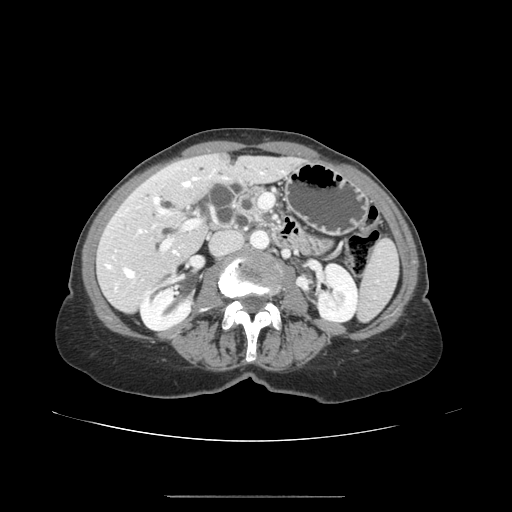 CT slice; 512x512 px
{
  "pancreas": [
    "238 188 265 222"
  ]
}